Field of view 358x358 mm, Liver, CT image
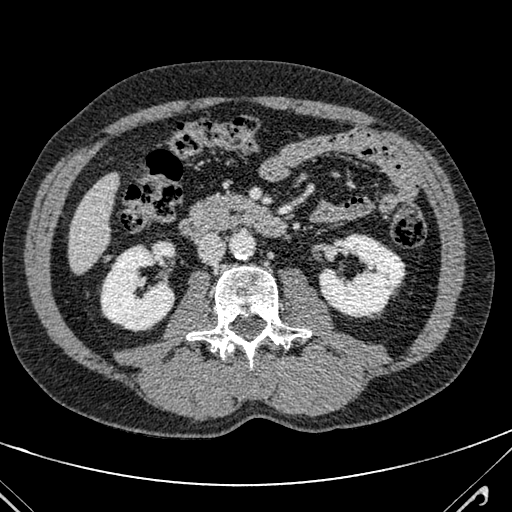 liver: region(69, 175, 117, 271)